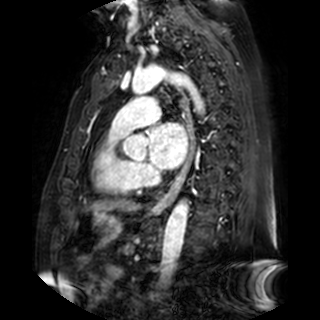 MRI
The left atrium is bounded by 149,122,187,168.